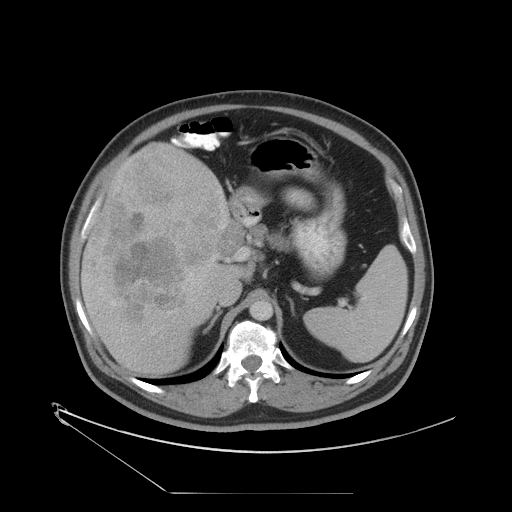

512x512; Computed tomography

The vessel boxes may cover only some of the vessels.
hepatic_vessel:
  - x1=150, y1=327, x2=154, y2=334
  - x1=107, y1=294, x2=110, y2=296
  - x1=189, y1=288, x2=193, y2=292
  - x1=219, y1=189, x2=224, y2=213
  - x1=111, y1=300, x2=118, y2=306
  - x1=120, y1=327, x2=121, y2=330
  - x1=199, y1=287, x2=201, y2=288
  - x1=117, y1=316, x2=127, y2=327
  - x1=98, y1=288, x2=103, y2=294
  - x1=191, y1=282, x2=193, y2=286
  - x1=225, y1=216, x2=227, y2=222
  - x1=200, y1=256, x2=215, y2=276
  - x1=110, y1=280, x2=112, y2=290
  - x1=187, y1=298, x2=192, y2=300
liver_tumor:
  - x1=85, y1=143, x2=243, y2=329